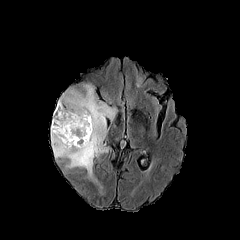
FLAIR MR.
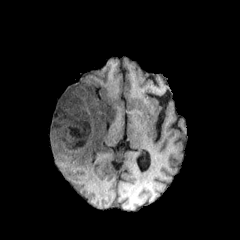
Same slice, T1-weighted MR image.
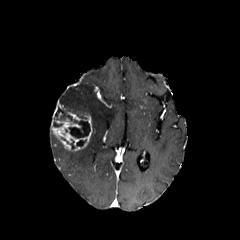
Same slice, post-contrast T1-weighted MR.
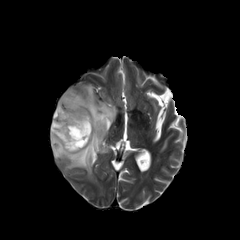
T2-weighted MR.
Brain
<segmentation>
  <enhancing_tumor>(left=51, top=111, right=92, bottom=151)</enhancing_tumor>
  <edema>(left=50, top=82, right=118, bottom=186)</edema>
  <non-enhancing_tumor_core>(left=68, top=120, right=90, bottom=138), (left=76, top=139, right=86, bottom=147), (left=53, top=106, right=70, bottom=127)</non-enhancing_tumor_core>
</segmentation>